FLAIR MR image.
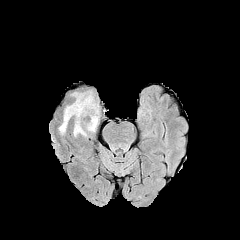
T1-weighted MR image.
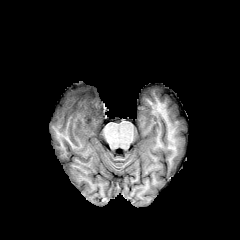
Post-contrast T1-weighted MRI.
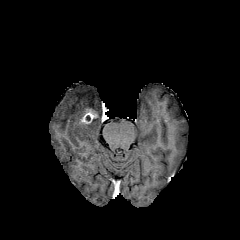
T2-weighted magnetic resonance.
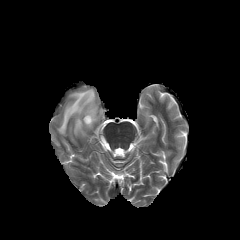
2 edema regions are bounded by [x1=58, y1=90, x2=99, y2=136], [x1=85, y1=117, x2=99, y2=132]. The enhancing tumor is at [x1=79, y1=108, x2=98, y2=124].